FLAIR MR image.
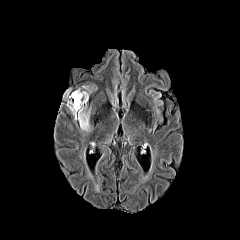
T1-weighted MR image.
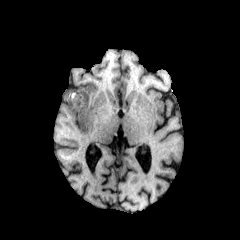
Post-contrast T1-weighted magnetic resonance.
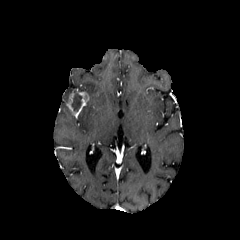
T2-weighted magnetic resonance.
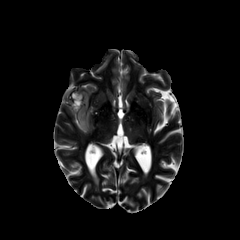
The non-enhancing tumor core is at (left=71, top=94, right=81, bottom=110). The enhancing tumor lies within (left=66, top=89, right=89, bottom=118). 3 edema regions are bounded by (left=81, top=85, right=92, bottom=94), (left=62, top=89, right=71, bottom=99), (left=74, top=106, right=92, bottom=135).